Field of view 380 mm wide, 0.70 mm slice spacing. Computed tomography. 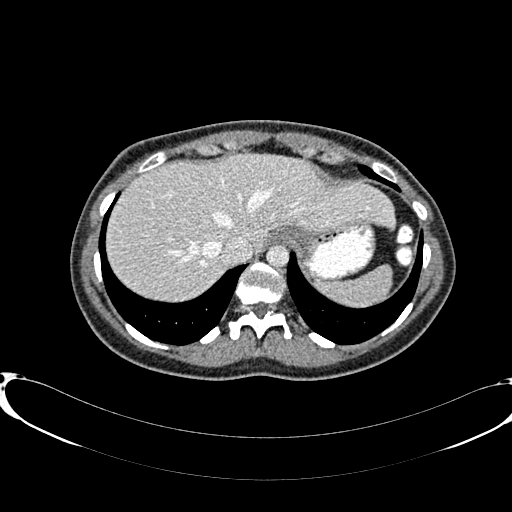

{"liver": ["<box>107,154,394,300</box>"]}